Head. Field of view 240x240 mm.
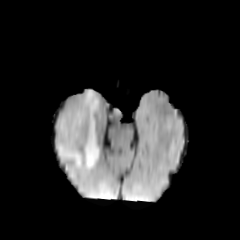
FLAIR MR.
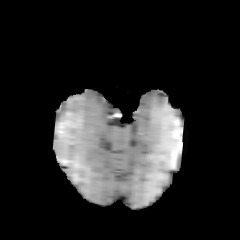
T1-weighted MR.
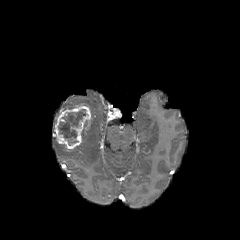
Same slice, post-contrast T1-weighted MR.
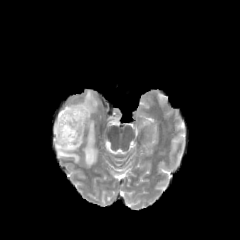
T2-weighted MRI.
non-enhancing_tumor_core:
  - [58, 109, 86, 143]
enhancing_tumor:
  - [54, 103, 91, 150]
edema:
  - [55, 90, 98, 168]